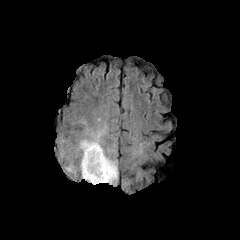
FLAIR MRI.
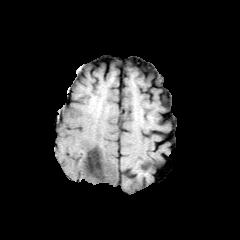
T1-weighted MR.
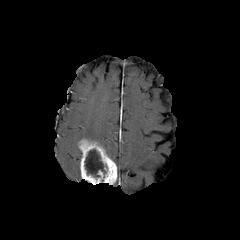
Post-contrast T1-weighted MRI.
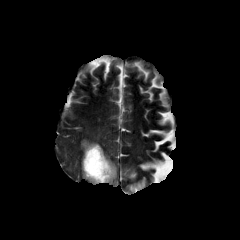
T2-weighted MRI of the same slice.
edema:
  - x1=57 y1=115 x2=118 y2=183
enhancing_tumor:
  - x1=78 y1=139 x2=117 y2=184
non-enhancing_tumor_core:
  - x1=84 y1=148 x2=107 y2=178